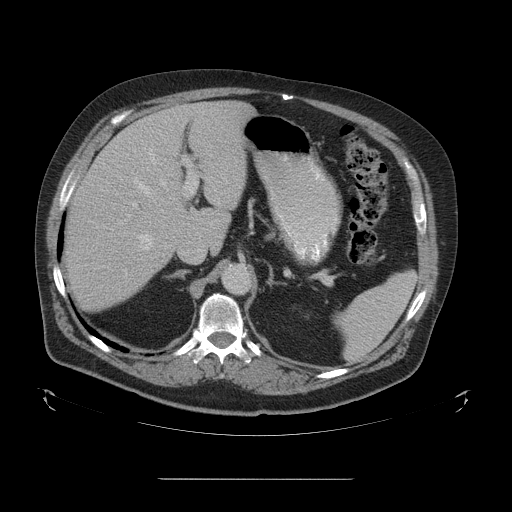
Liver, Computed tomography, Image size 512x512
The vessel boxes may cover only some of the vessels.
12 hepatic vessel regions are bounded by rect(133, 176, 157, 201); rect(119, 176, 121, 179); rect(148, 144, 159, 170); rect(179, 243, 203, 262); rect(218, 202, 219, 204); rect(136, 140, 147, 142); rect(210, 222, 213, 226); rect(132, 202, 136, 206); rect(184, 158, 196, 196); rect(208, 178, 213, 186); rect(160, 178, 167, 190); rect(136, 233, 153, 249).